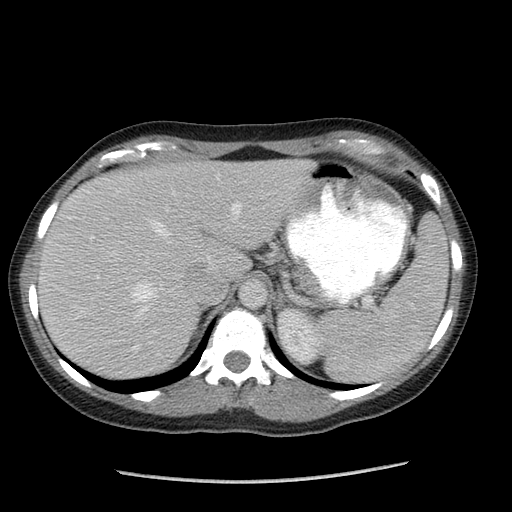

Computed tomography

spleen:
  - (323, 215, 448, 384)